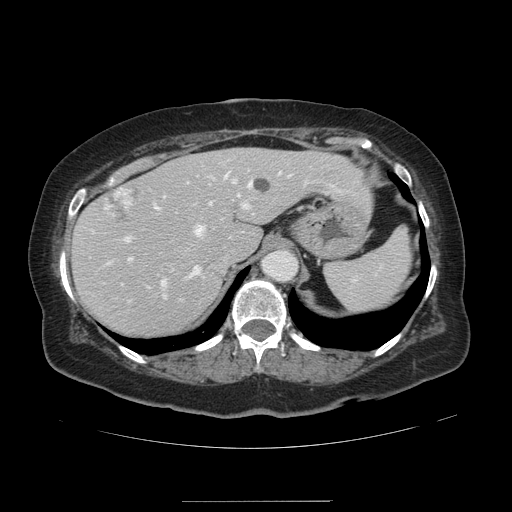
512x512, Abdomen, CT scan slice

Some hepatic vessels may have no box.
liver tumor: [96,186,136,225], [252,177,271,192] | [15/16] hepatic vessel: [241,203,248,207], [125,236,129,240], [208,201,211,203], [288,174,290,175], [154,204,158,208], [224,172,228,177], [305,179,310,183], [194,226,203,233], [107,261,110,263], [324,184,343,192], [128,257,131,260], [163,293,165,297], [160,279,164,285], [248,181,251,186], [231,179,235,182]